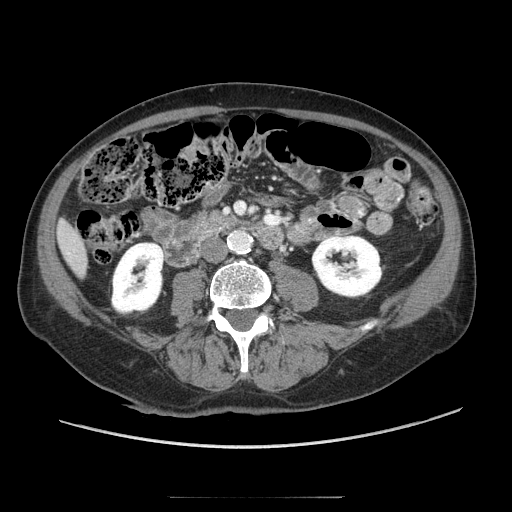

512x512; CT slice
Pancreas — (left=193, top=211, right=236, bottom=236).